CT slice; Field of view 350 mm wide, 2.00 mm slice spacing
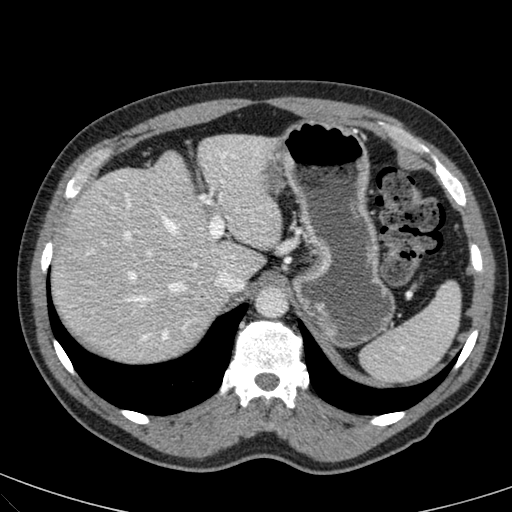
Liver: rect(53, 134, 279, 362).